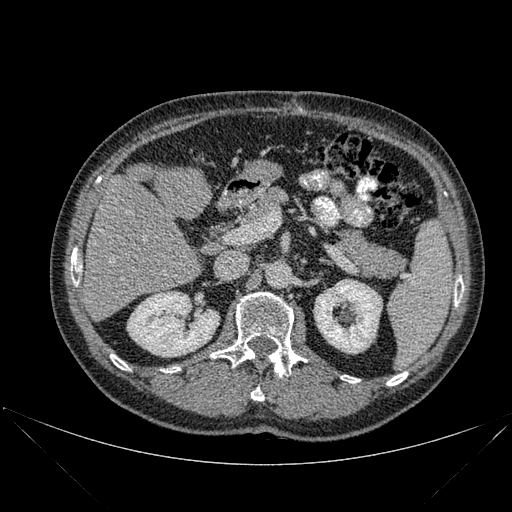 Liver | Image size 512x512 | CT
Annotated regions:
• kidney: (314, 279, 382, 353), (127, 292, 219, 356)
• bone: (71, 248, 81, 285), (210, 292, 306, 376), (251, 386, 264, 400), (341, 375, 359, 383), (386, 372, 407, 385), (110, 354, 130, 370), (162, 367, 180, 372), (454, 276, 463, 306)
• liver: (84, 163, 211, 319)